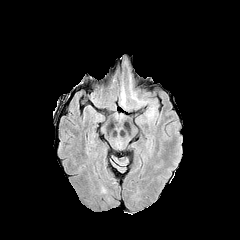
FLAIR MR.
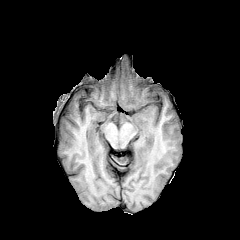
T1-weighted MR image of the same slice.
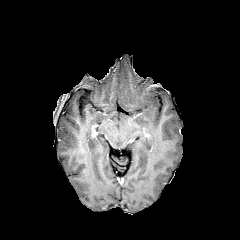
Same slice, post-contrast T1-weighted MR.
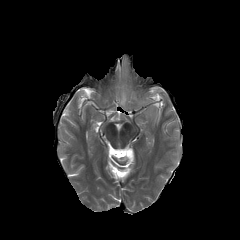
Same slice, T2-weighted MR.
Brain
2 edema regions are bounded by x1=119, y1=84, x2=147, y2=107; x1=144, y1=104, x2=158, y2=120.